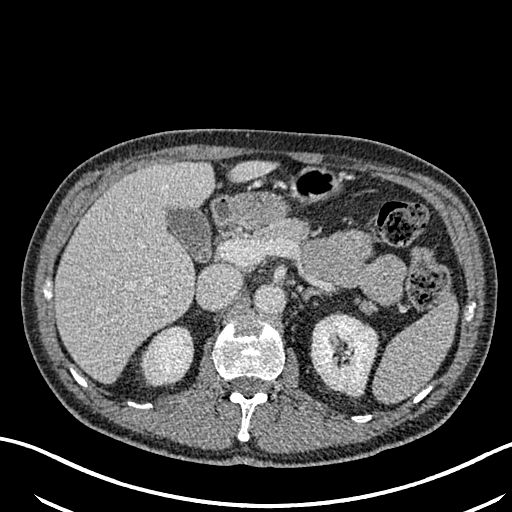 CT image.

2 kidney regions are bounded by [x1=312, y1=315, x2=376, y2=391], [x1=144, y1=327, x2=192, y2=381]. 2 liver regions are located at [x1=55, y1=162, x2=213, y2=382], [x1=228, y1=161, x2=274, y2=181].